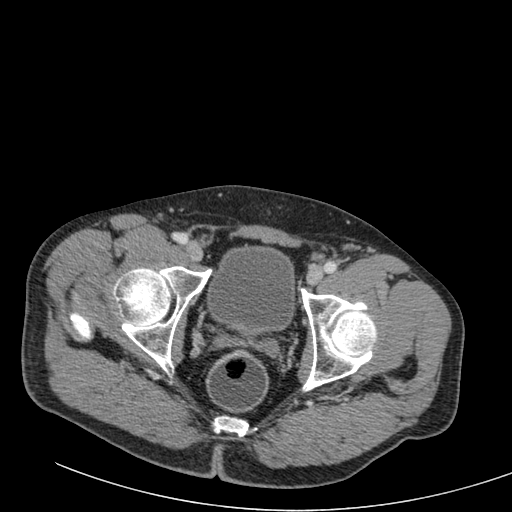
Lower abdomen. CT slice. <segmentation>
  <urinary_bladder>(207, 245, 294, 335)</urinary_bladder>
</segmentation>